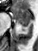 Magnetic resonance
The posterior hippocampus is located at 19 23 28 30. The anterior hippocampus appears at 11 6 30 22.